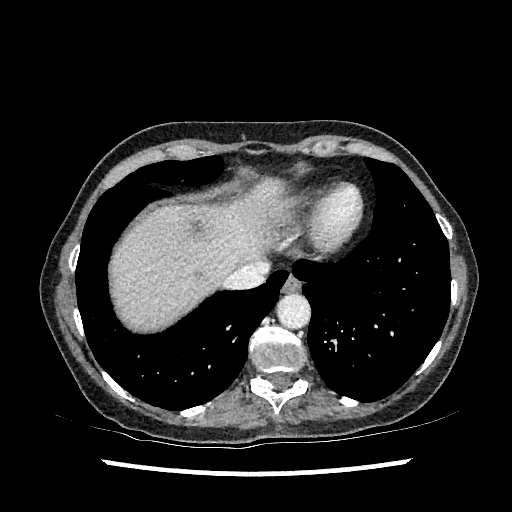
CT, Liver

liver: 111 180 283 329 | focal liver lesion: 187 218 209 241, 195 270 203 277